Slice 582/671. 512x512. Liver. Field of view 370x370 mm. Computed tomography. 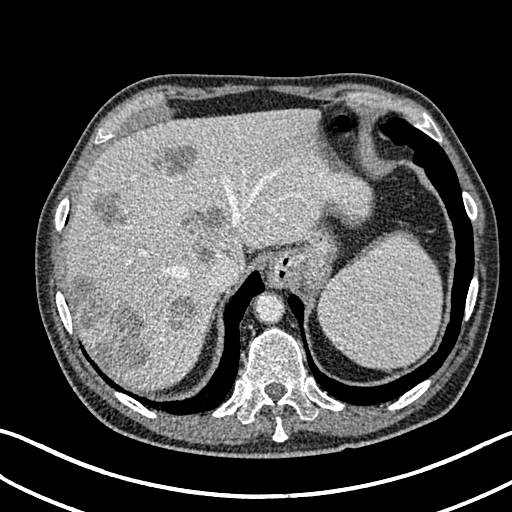 {
  "liver": [
    "73,315,111,353",
    "65,109,368,389"
  ],
  "hepatic_lesion": [
    "160,145,198,177",
    "168,293,196,332",
    "70,278,148,370",
    "90,196,126,234",
    "183,206,225,263"
  ]
}